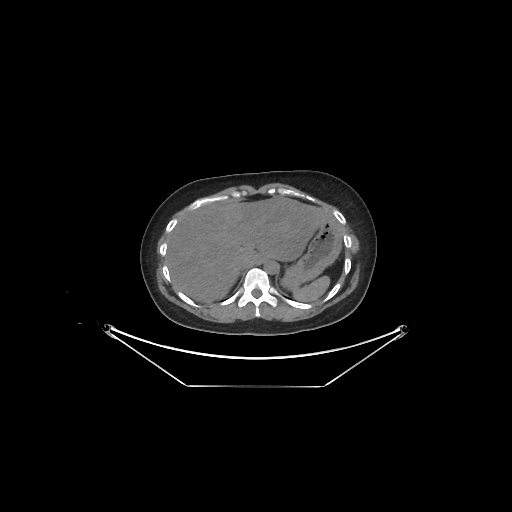
Liver; Computed tomography

{"liver": ["164,195,346,300"]}